FLAIR MR.
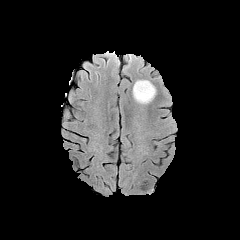
T1-weighted MR image.
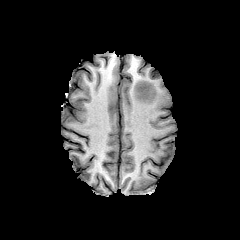
Post-contrast T1-weighted magnetic resonance.
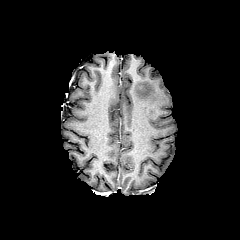
T2-weighted magnetic resonance.
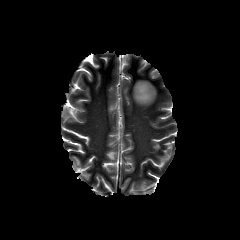
Image size 240x240
Annotated regions:
* edema: bbox(132, 79, 156, 103)